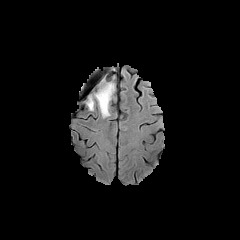
FLAIR magnetic resonance.
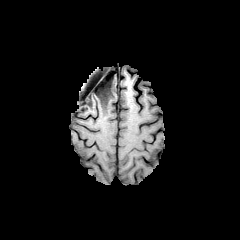
T1-weighted MRI of the same slice.
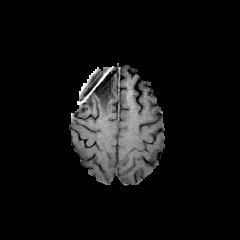
Post-contrast T1-weighted MR image.
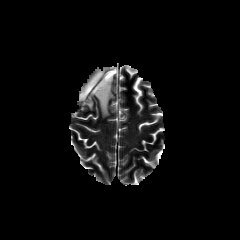
T2-weighted MR image.
240x240
2 non-enhancing tumor core regions are located at [x1=92, y1=78, x2=111, y2=114], [x1=84, y1=94, x2=95, y2=107]. 2 edema regions appear at [x1=102, y1=78, x2=115, y2=111], [x1=86, y1=94, x2=111, y2=117].